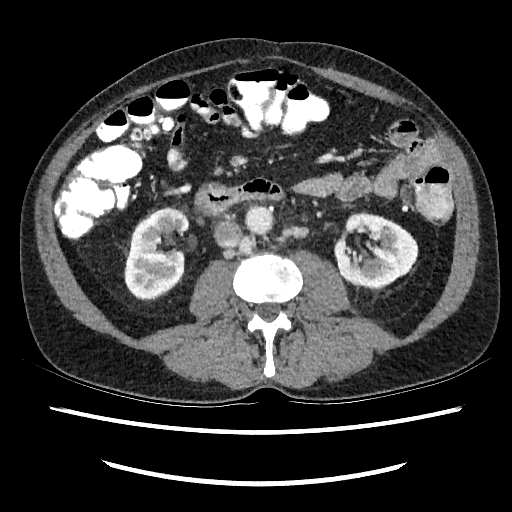

512x512 px, Computed tomography
kidney: x1=125, y1=209, x2=187, y2=298; x1=335, y1=214, x2=417, y2=287